512x512; Abdomen; CT image 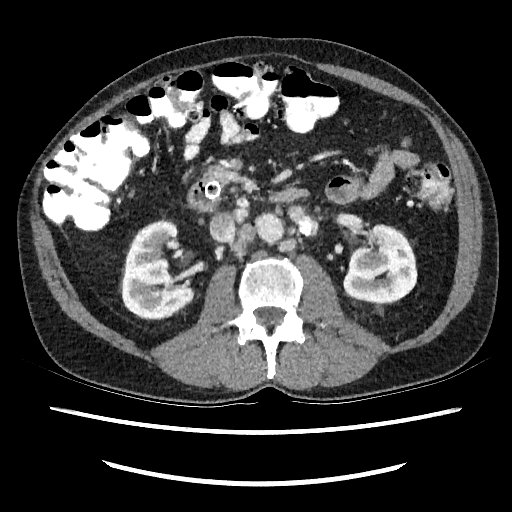

<segmentation>
  <kidney>bbox=[123, 222, 194, 322]; bbox=[344, 225, 416, 302]</kidney>
</segmentation>